Slice 449/733, Abdomen, CT slice, 512x512
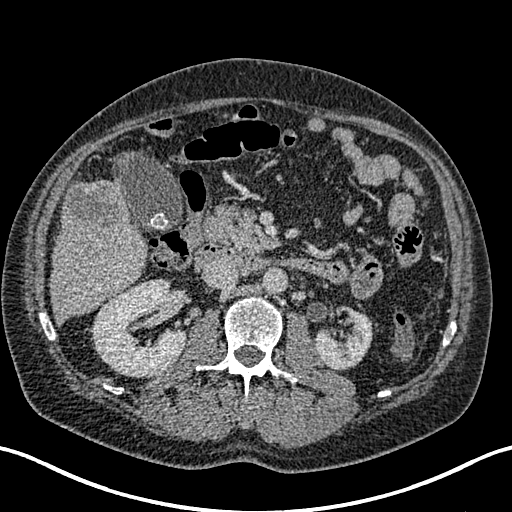

<segmentation>
  <hepatic_lesion>64 184 118 229, 79 240 94 259</hepatic_lesion>
  <liver>50 180 147 324</liver>
  <kidney>316 311 371 368, 93 280 185 376</kidney>
</segmentation>